Slice 26 of 41; Computed tomography 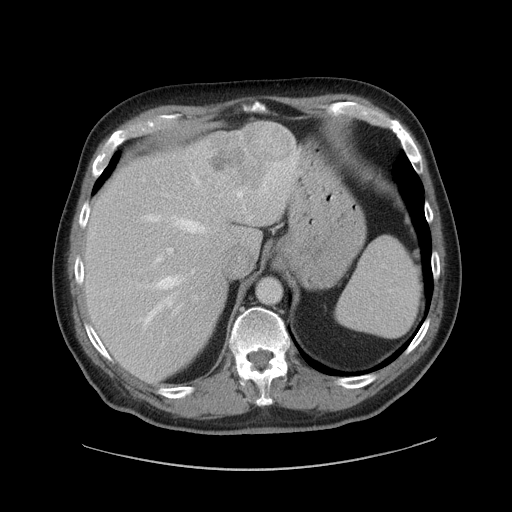 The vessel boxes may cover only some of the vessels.
Hepatic vessel at (left=141, top=305, right=161, bottom=327), (left=248, top=217, right=251, bottom=219), (left=157, top=276, right=178, bottom=288), (left=156, top=256, right=162, bottom=261), (left=242, top=206, right=244, bottom=209), (left=263, top=182, right=266, bottom=188), (left=237, top=192, right=242, bottom=196), (left=260, top=192, right=263, bottom=192), (left=193, top=176, right=198, bottom=183), (left=267, top=175, right=271, bottom=179), (left=166, top=298, right=171, bottom=306), (left=146, top=214, right=159, bottom=221), (left=167, top=248, right=172, bottom=252), (left=193, top=270, right=194, bottom=272), (left=172, top=216, right=204, bottom=232).
Liver tumor at (left=204, top=122, right=294, bottom=193).